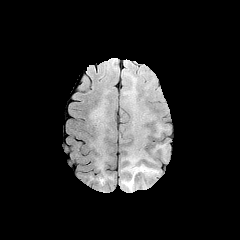
FLAIR MR image.
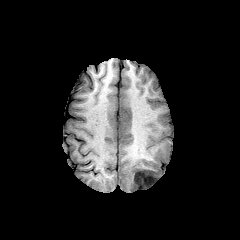
T1-weighted MRI.
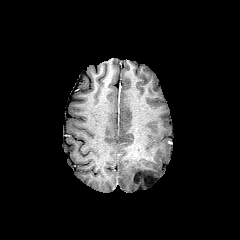
Post-contrast T1-weighted MR image of the same slice.
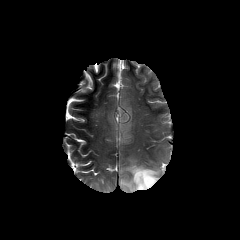
T2-weighted MR image of the same slice.
Brain
Annotated regions:
- edema: 121 156 161 191
- non-enhancing tumor core: 134 169 156 187